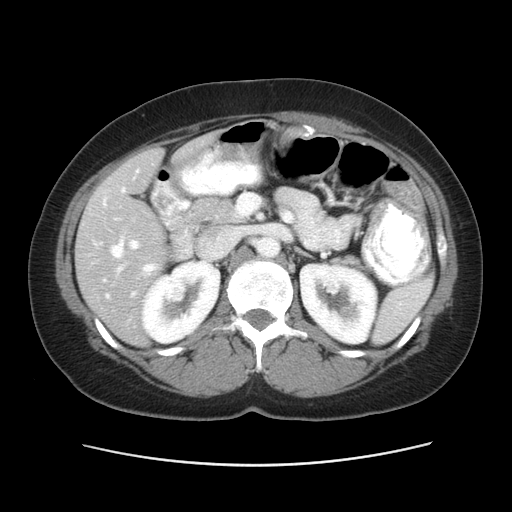
Abdomen. Computed tomography. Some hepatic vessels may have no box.
Findings:
• hepatic vessel: 131 292 135 295, 144 264 155 272, 130 241 137 247, 122 188 124 191, 136 170 137 172, 117 266 122 273, 115 218 118 219, 103 279 105 281, 106 295 108 297, 111 238 123 257